Head.
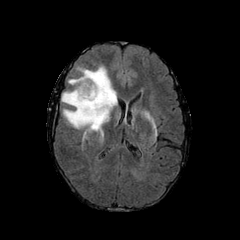
FLAIR MR image.
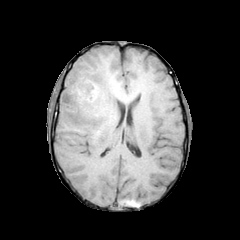
T1-weighted MR image.
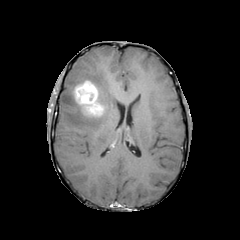
Post-contrast T1-weighted MR.
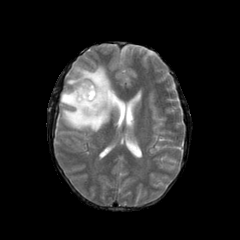
T2-weighted MR.
<segmentation>
  <enhancing_tumor>box(74, 81, 105, 116)</enhancing_tumor>
  <edema>box(61, 65, 117, 132)</edema>
</segmentation>